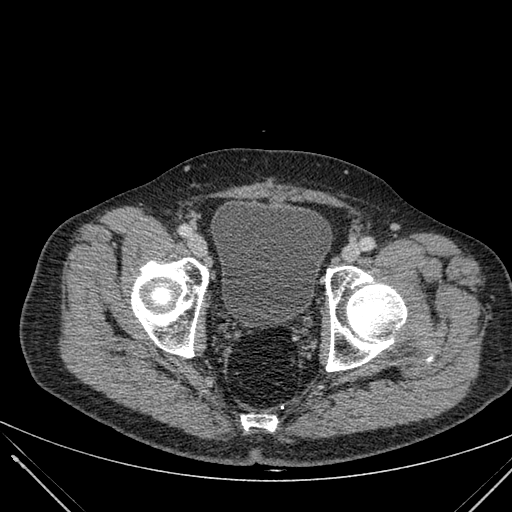
Lower abdomen, CT image
Urinary bladder at bbox=[210, 203, 332, 323].